Computed tomography; Lower abdomen; Slice index 127 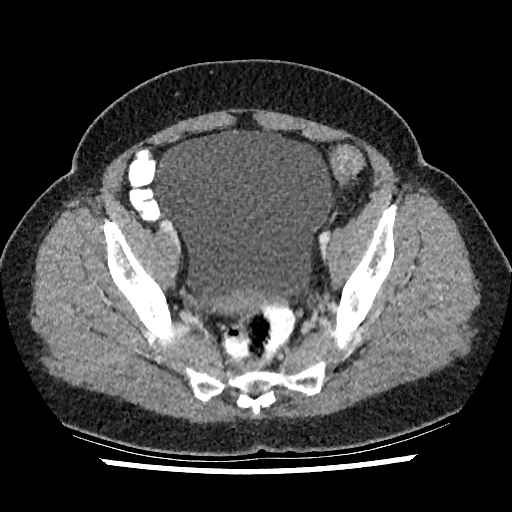
The urinary bladder lies within (left=154, top=128, right=332, bottom=308).